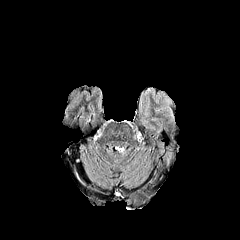
FLAIR MR.
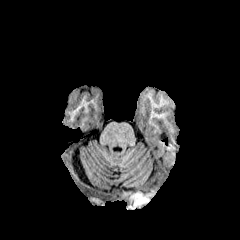
T1-weighted MRI.
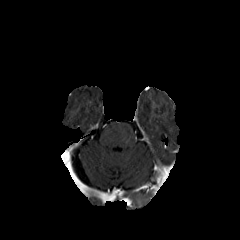
Same slice, post-contrast T1-weighted MR image.
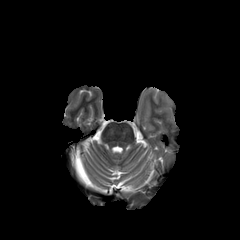
T2-weighted MR image.
Head
The edema is at 158:143:164:155.